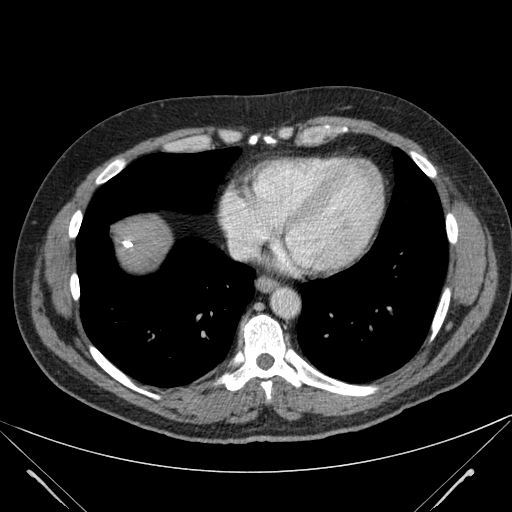
Abdomen, CT image

The liver appears at (113,216,169,269).